Computed tomography | Slice index 247 | Abdomen | 512x512 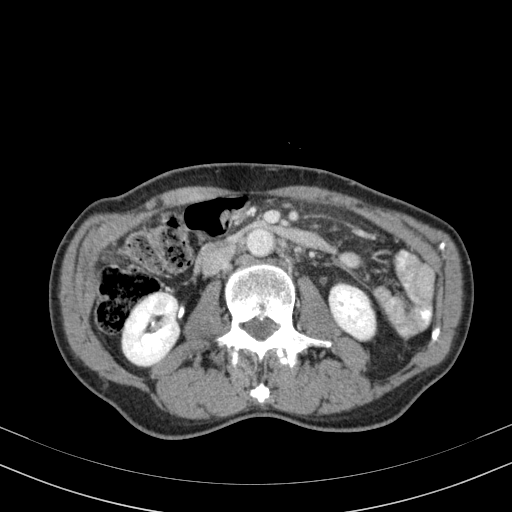
2 kidney regions are located at (329, 285, 374, 338), (123, 293, 178, 365).